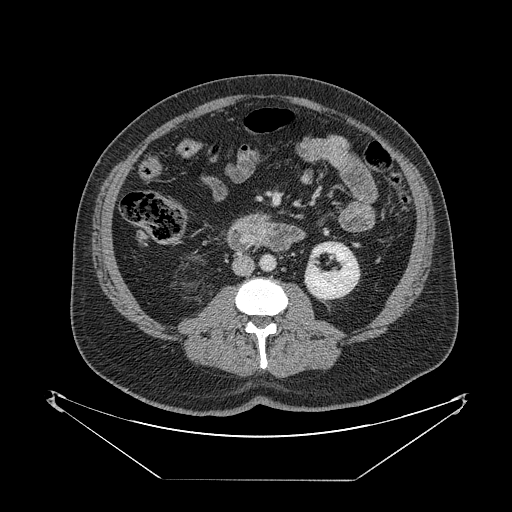
CT slice | 512x512 | Abdomen
{
  "pancreatic_tumor": [
    {"x1": 242, "y1": 214, "x2": 265, "y2": 235}
  ]
}